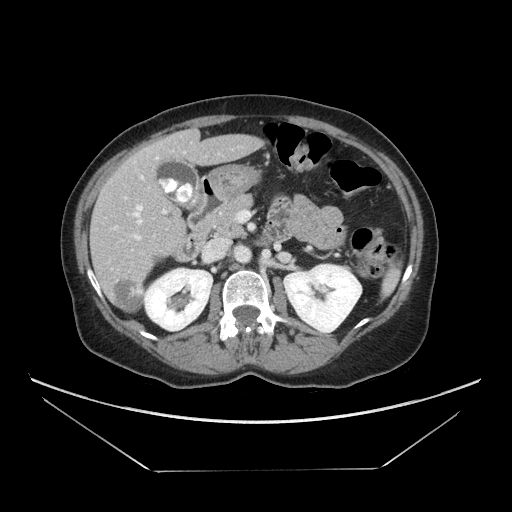 Abdomen | CT image

Annotated regions:
• pancreas: l=196, t=194, r=253, b=239